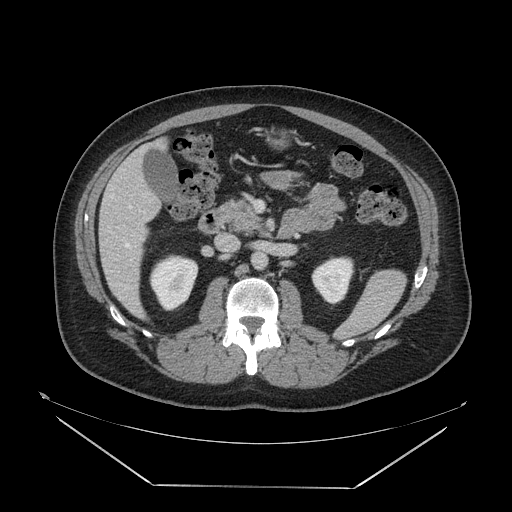

Computed tomography

Annotated regions:
• pancreas: region(220, 202, 260, 231)